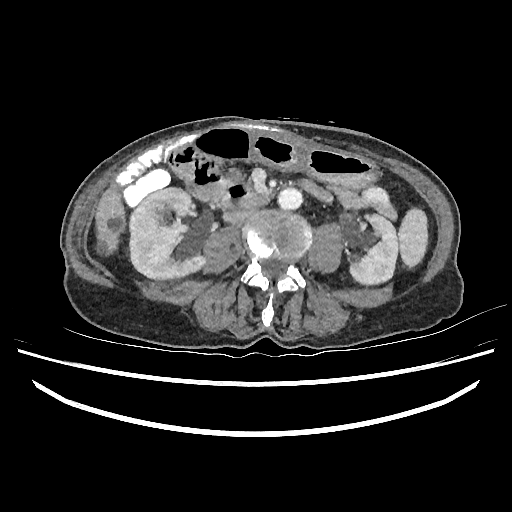

CT image.

<segmentation>
  <liver_lesion>[109, 218, 122, 231], [98, 241, 106, 255]</liver_lesion>
  <kidney>[350, 214, 397, 284], [130, 188, 205, 278]</kidney>
  <liver>[96, 186, 124, 255]</liver>
</segmentation>